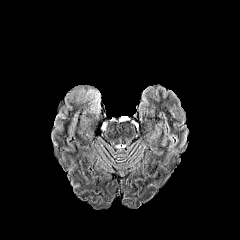
FLAIR magnetic resonance.
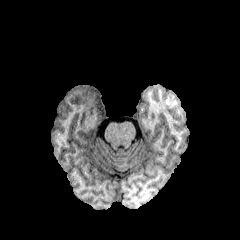
T1-weighted magnetic resonance of the same slice.
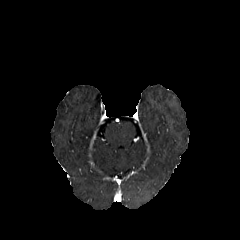
Post-contrast T1-weighted MR image.
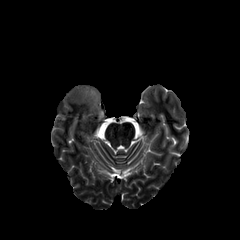
T2-weighted MRI.
Head. 240x240 px.
edema: left=74, top=86, right=100, bottom=114